Computed tomography, Abdomen

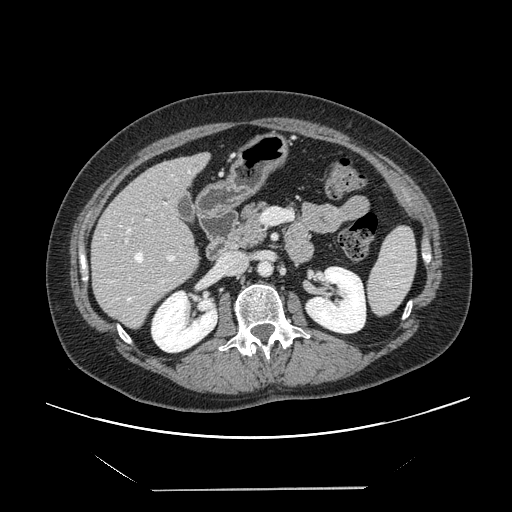 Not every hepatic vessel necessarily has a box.
{"hepatic_vessel": ["[x1=166, y1=254, x2=175, y2=261]", "[x1=133, y1=251, x2=143, y2=263]", "[x1=205, y1=253, x2=243, y2=282]", "[x1=161, y1=279, x2=165, y2=282]", "[x1=163, y1=203, x2=166, y2=205]", "[x1=146, y1=219, x2=150, y2=221]", "[x1=103, y1=234, x2=106, y2=238]", "[x1=131, y1=220, x2=132, y2=221]", "[x1=125, y1=227, x2=131, y2=242]", "[x1=126, y1=296, x2=134, y2=302]", "[x1=109, y1=281, x2=113, y2=282]", "[x1=129, y1=277, x2=130, y2=279]"]}